FLAIR MR.
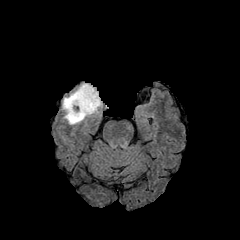
T1-weighted MR.
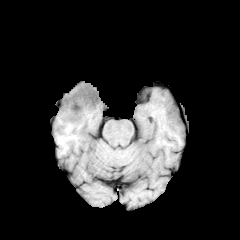
Post-contrast T1-weighted MR image.
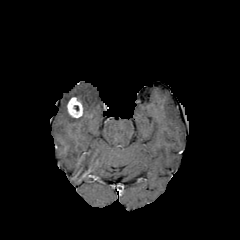
T2-weighted MR image.
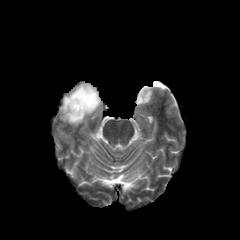
{
  "enhancing_tumor": [
    "<box>66,96,83,117</box>"
  ],
  "edema": [
    "<box>61,83,102,125</box>"
  ]
}